CT, Slice 590/671

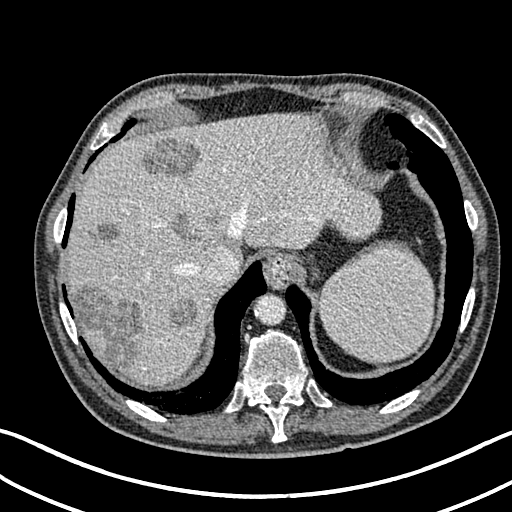
Segmented structures:
• hepatic lesion: x1=208 y1=212 x2=217 y2=220, x1=74 y1=285 x2=142 y2=367, x1=171 y1=213 x2=188 y2=235, x1=166 y1=298 x2=197 y2=327, x1=144 y1=137 x2=199 y2=176, x1=96 y1=223 x2=118 y2=241
• liver: x1=67 y1=114 x2=381 y2=385, x1=82 y1=328 x2=105 y2=357